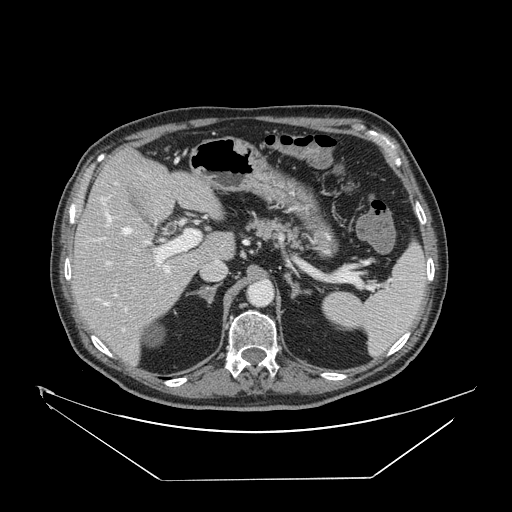 Computed tomography. 512x512 px.

pancreas: box=[242, 214, 316, 256]